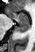 MR image
The anterior hippocampus is bounded by box=[7, 9, 28, 20]. The posterior hippocampus lies within box=[16, 20, 29, 32].